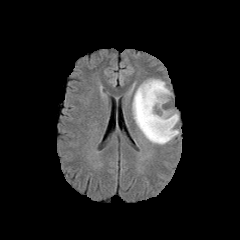
FLAIR MRI.
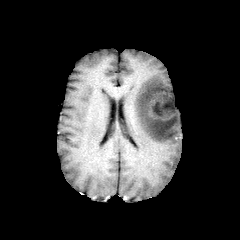
T1-weighted MR of the same slice.
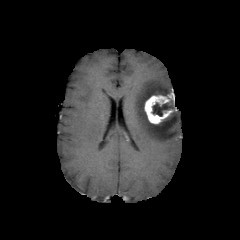
Post-contrast T1-weighted MR.
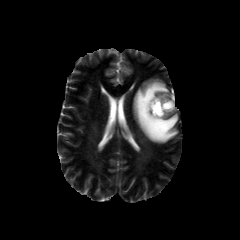
T2-weighted MR image.
Brain
non-enhancing tumor core: <bbox>153, 102, 172, 116</bbox> | edema: <bbox>132, 78, 179, 144</bbox> | enhancing tumor: <bbox>144, 89, 177, 124</bbox>